Abdomen. Slice index 386. CT image.

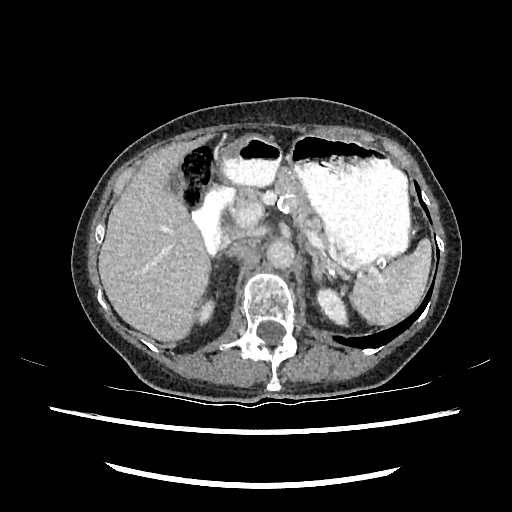
Liver = (99, 134, 210, 340).
Kidney = (202, 306, 209, 318), (318, 291, 344, 322).